CT scan slice. 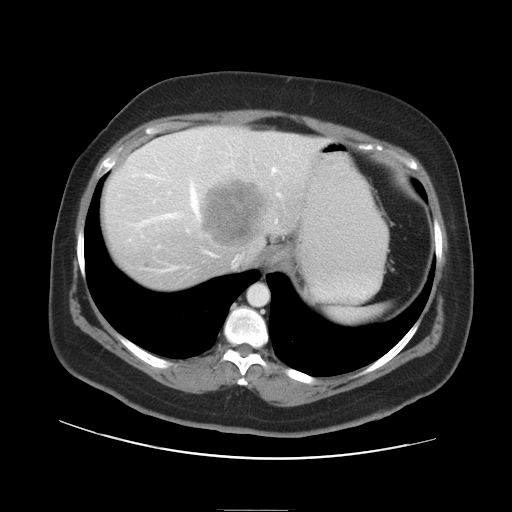 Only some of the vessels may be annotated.
The liver tumor is located at <box>200,180,263,244</box>. 6 hepatic vessel regions are bounded by <box>189,180,199,218</box>, <box>271,166,277,173</box>, <box>206,252,214,256</box>, <box>141,220,150,225</box>, <box>152,213,178,219</box>, <box>232,256,239,265</box>.